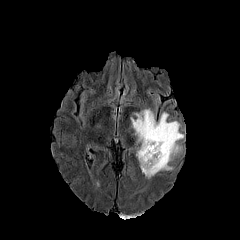
FLAIR MR image.
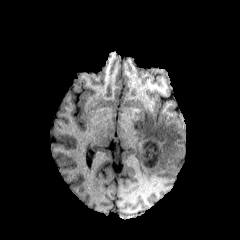
Same slice, T1-weighted magnetic resonance.
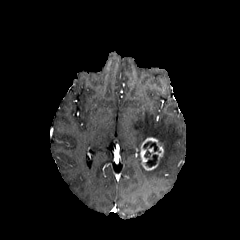
Same slice, post-contrast T1-weighted MR.
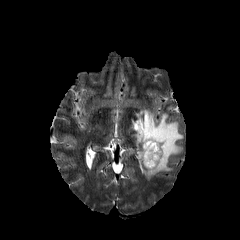
T2-weighted MR image.
Annotated regions:
* enhancing tumor: left=139, top=137, right=164, bottom=170
* non-enhancing tumor core: left=149, top=143, right=160, bottom=152; left=144, top=149, right=158, bottom=166
* edema: left=131, top=110, right=183, bottom=179